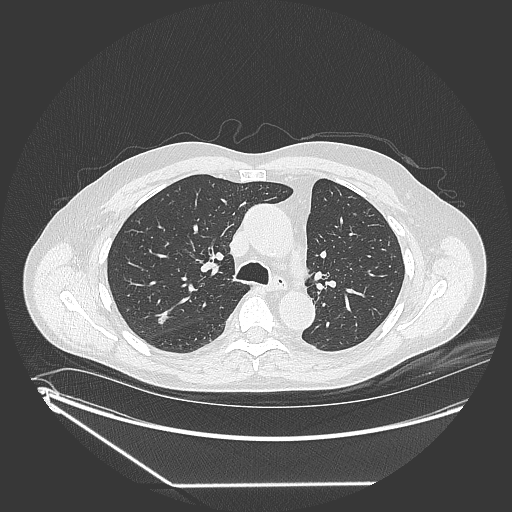
CT | Thorax
The lung tumor is at [157,310,169,325].